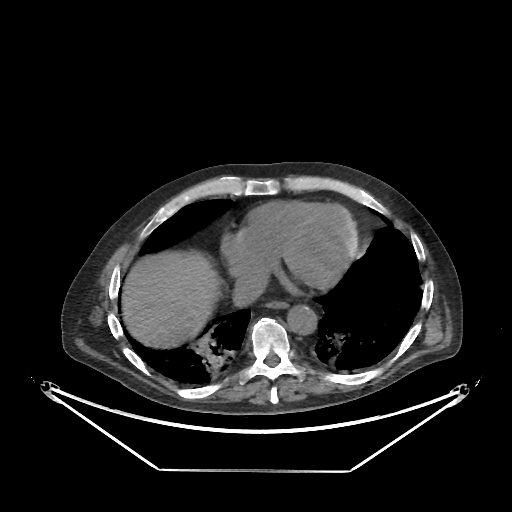

CT | Abdomen
<segmentation>
  <liver>l=122, t=253, r=220, b=348</liver>
</segmentation>